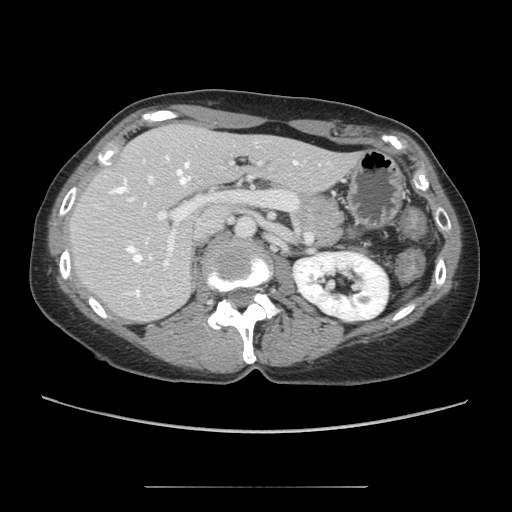

CT image; Abdomen
Pancreas: x1=293 y1=193 x2=345 y2=247.